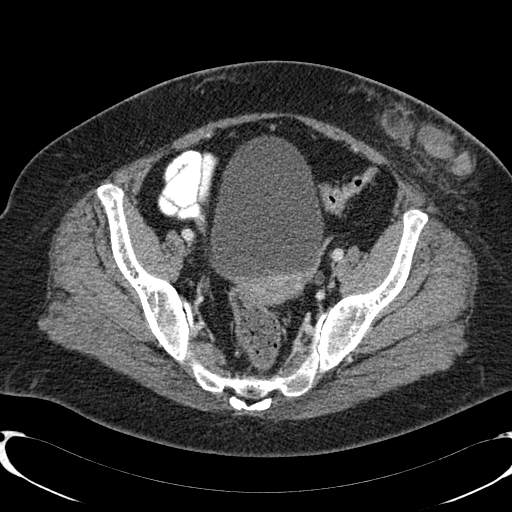

512x512 px | CT
• urinary bladder: [211, 136, 323, 278]